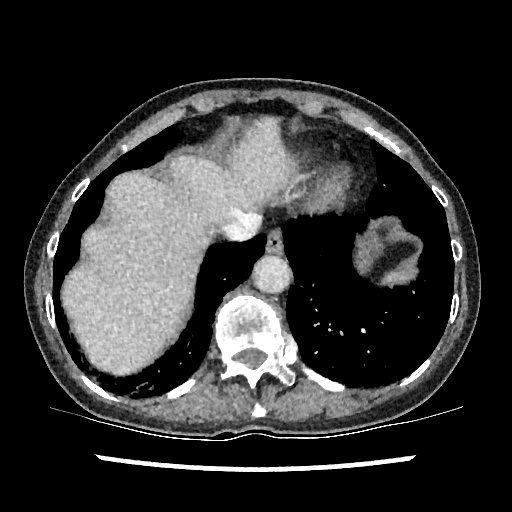 CT slice
liver: [62,119,294,374]